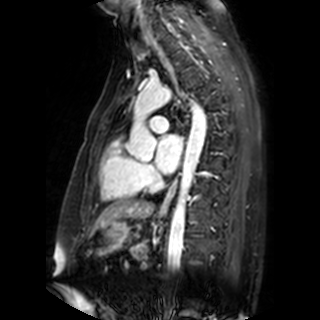

MRI slice
left_atrium:
  - rect(154, 134, 182, 173)